Image size 512x512 | Abdomen | Computed tomography
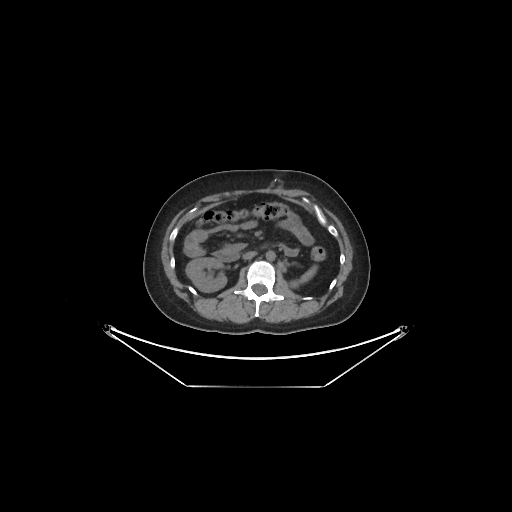 The kidney is located at 186,258,226,292.